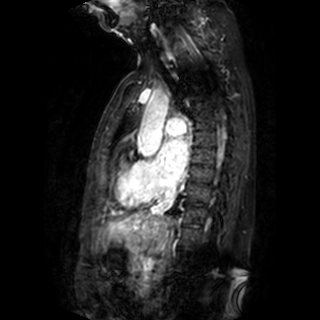 320x320 px | MRI slice | Heart
Left atrium — <bbox>159, 139, 188, 180</bbox>.